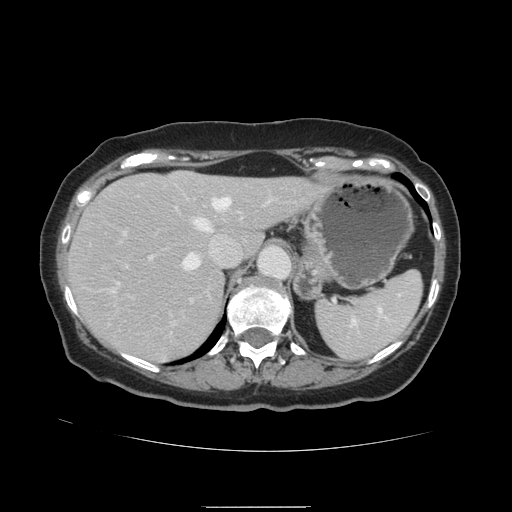

Liver | Computed tomography | 512x512 px
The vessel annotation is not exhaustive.
Segmented structures:
• hepatic vessel: box=[211, 197, 230, 209]; box=[181, 254, 198, 270]; box=[192, 218, 209, 230]; box=[148, 256, 151, 259]; box=[123, 233, 124, 234]; box=[111, 290, 113, 291]